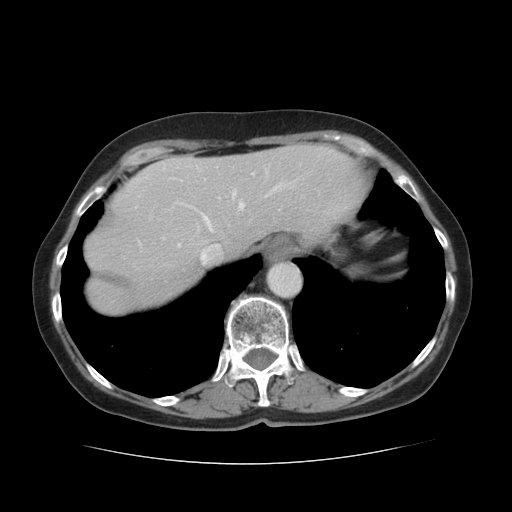

CT image, 512x512
liver: <bbox>84, 144, 373, 314</bbox> | lung: <bbox>60, 200, 261, 397</bbox>, <bbox>292, 169, 445, 387</bbox> | bone: <bbox>412, 338, 435, 367</bbox>, <bbox>211, 295, 304, 406</bbox>, <bbox>446, 272, 454, 302</bbox>, <bbox>434, 227, 448, 249</bbox>, <bbox>358, 144, 368, 153</bbox>, <bbox>56, 244, 67, 267</bbox>, <bbox>339, 387, 367, 396</bbox>, <bbox>86, 364, 111, 388</bbox>, <bbox>152, 396, 179, 405</bbox>, <bbox>75, 186, 101, 218</bbox>, <bbox>52, 292, 61, 322</bbox>, <bbox>397, 175, 421, 201</bbox>